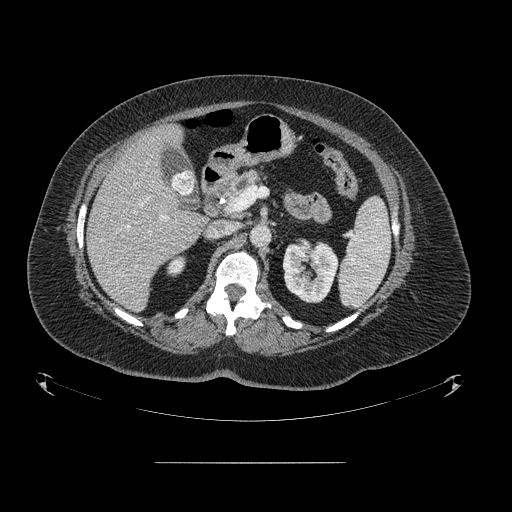
CT scan slice

The pancreas appears at <bbox>217, 171, 262, 199</bbox>.